CT slice. Lung. Image width 400 mm. 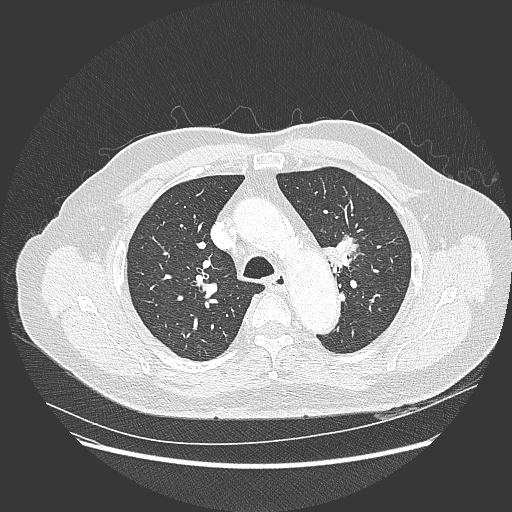

Segmented structures:
- lung tumor: {"x1": 322, "y1": 235, "x2": 360, "y2": 278}